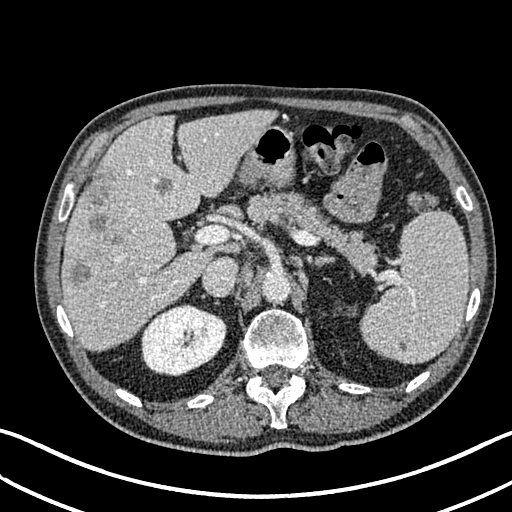
Abdomen | CT image
Liver lesion = 155:177:171:195, 89:214:110:230, 71:263:91:284, 85:174:115:205.
Liver = 63:110:274:350.
Kidney = 142:306:225:374.